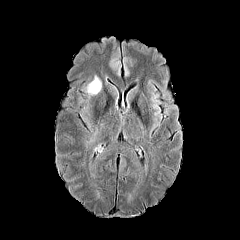
FLAIR MR.
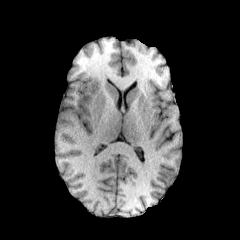
T1-weighted magnetic resonance.
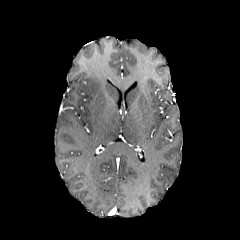
Post-contrast T1-weighted MR of the same slice.
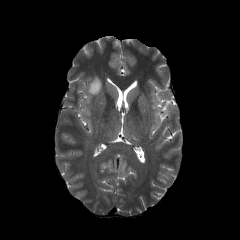
T2-weighted MR.
The edema is at rect(84, 76, 101, 98).